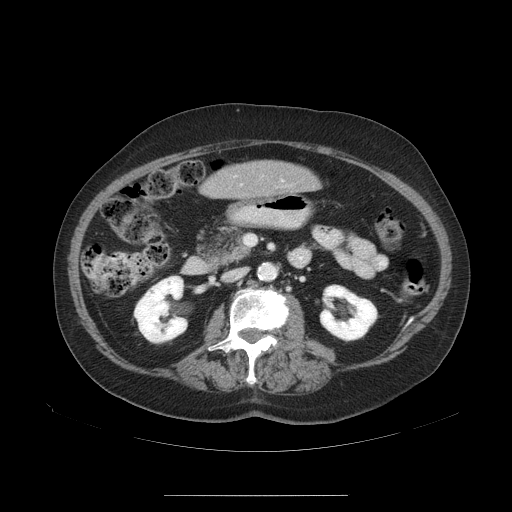

CT slice

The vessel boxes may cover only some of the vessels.
hepatic vessel: <box>281,180,282,181</box>, <box>240,184,241,185</box>